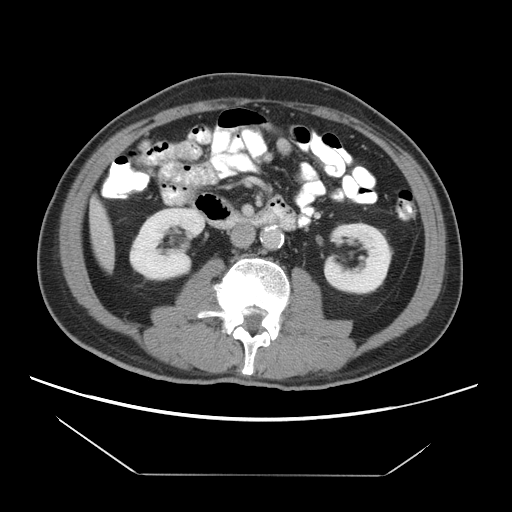 CT slice | 512x512
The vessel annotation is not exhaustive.
The hepatic vessel is at (95,208,99,215).